Image size 240x240; Slice index 112; Head
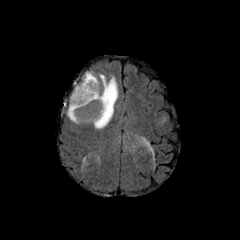
FLAIR magnetic resonance.
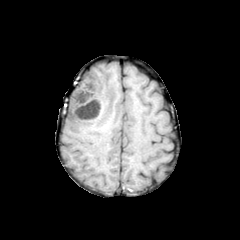
Same slice, T1-weighted MR.
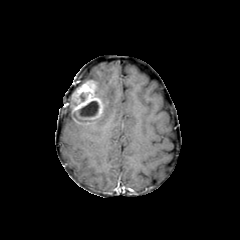
Post-contrast T1-weighted MR.
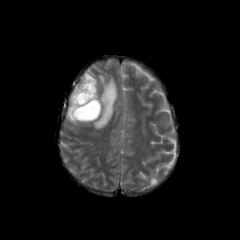
T2-weighted magnetic resonance.
Edema at 67:72:117:128.
Non-enhancing tumor core at 70:101:99:121, 77:93:88:103.
Enhancing tumor at 71:80:102:117.